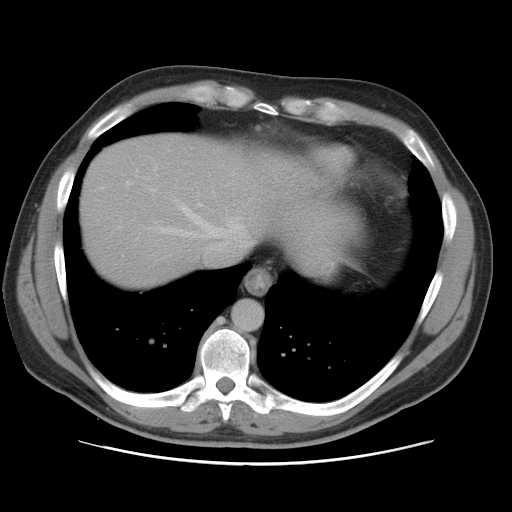
CT. Abdomen.

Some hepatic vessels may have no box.
{
  "hepatic_vessel": [
    "(x1=158, y1=201, x2=250, y2=253)"
  ]
}